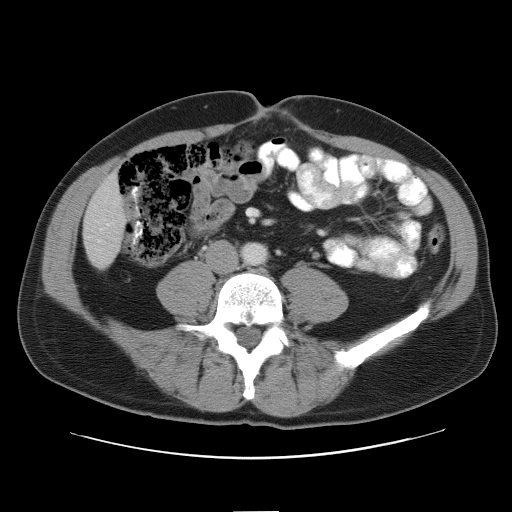

512x512. Abdomen. CT.

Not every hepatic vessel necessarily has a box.
<segmentation>
  <hepatic_vessel>98,240,99,242; 107,224,110,225</hepatic_vessel>
</segmentation>